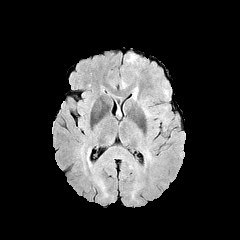
FLAIR magnetic resonance.
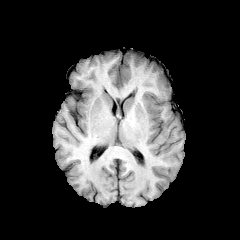
Same slice, T1-weighted MR.
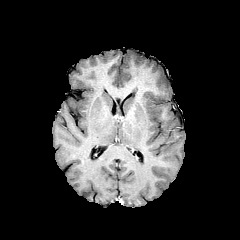
Post-contrast T1-weighted MRI.
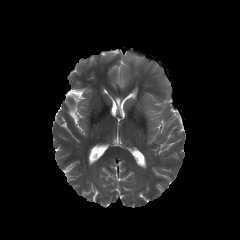
T2-weighted MR image.
Image size 240x240
Annotated regions:
* edema: l=126, t=54, r=138, b=63; l=131, t=88, r=138, b=100